Abdomen | CT slice | Slice 448/696 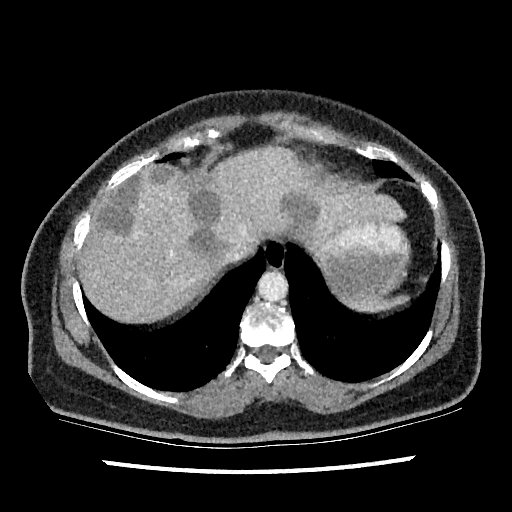
4 hepatic lesion regions are located at (179,171,229,257), (152,165,174,183), (280,194,318,239), (96,176,139,234). 3 liver regions are located at (97,189,115,214), (205,147,403,248), (81,164,228,323).